Image size 240x240. Field of view 240 mm wide, 1.00 mm slice spacing. Slice 111 of 155. Brain.
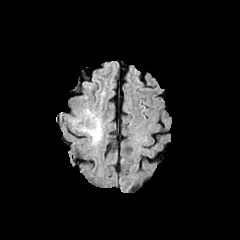
FLAIR MR.
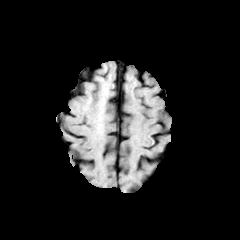
T1-weighted MR image.
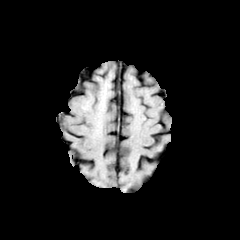
Same slice, post-contrast T1-weighted MR image.
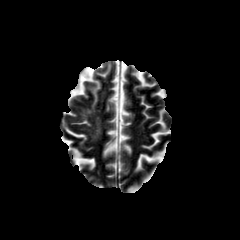
T2-weighted MRI of the same slice.
edema: [87, 118, 101, 140]